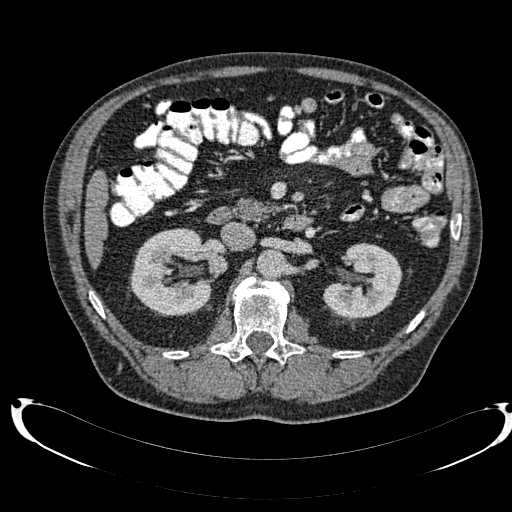
CT image; Liver

Liver — box(84, 169, 106, 266).
Kidney — box(323, 243, 401, 319); box(130, 228, 227, 315).